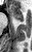 Medial temporal lobe. Image size 32x52. MRI slice.

The anterior hippocampus is located at (9,5,23,20).